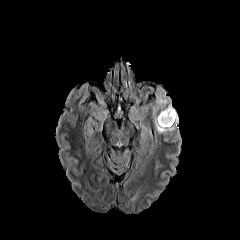
FLAIR MR image.
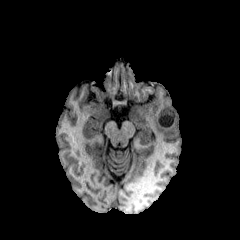
T1-weighted magnetic resonance of the same slice.
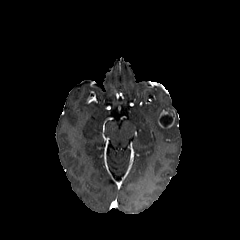
Post-contrast T1-weighted MRI.
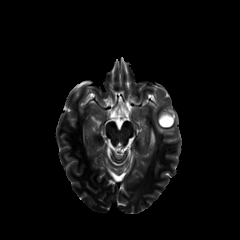
Same slice, T2-weighted MRI.
Brain
edema:
  - left=139, top=142, right=149, bottom=149
  - left=149, top=87, right=179, bottom=136
  - left=134, top=107, right=150, bottom=141
non-enhancing_tumor_core:
  - left=160, top=111, right=173, bottom=127
enhancing_tumor:
  - left=158, top=107, right=175, bottom=128